Liver, CT image

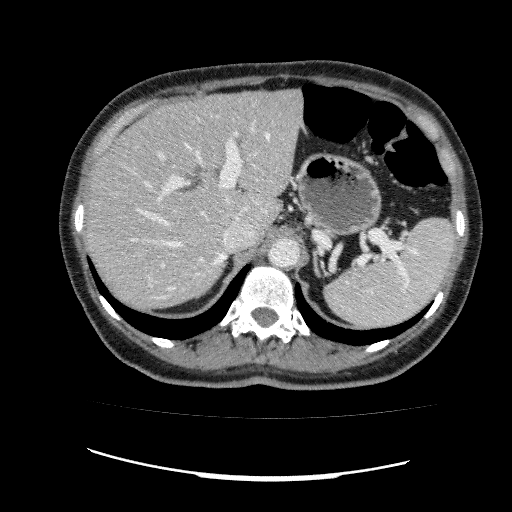

Segmented structures:
• liver: [x1=85, y1=89, x2=302, y2=309]